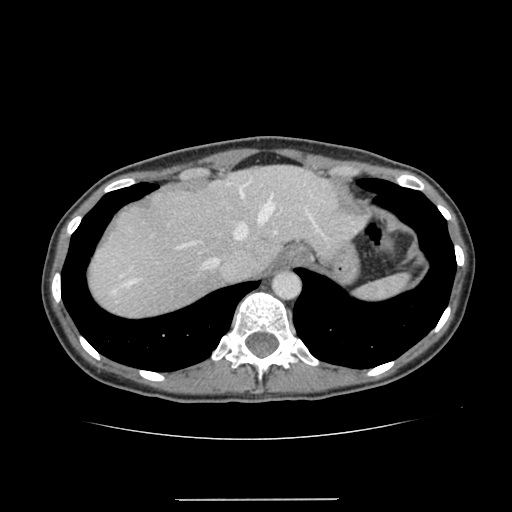

CT image | Image size 512x512

The liver is at rect(88, 165, 365, 319).